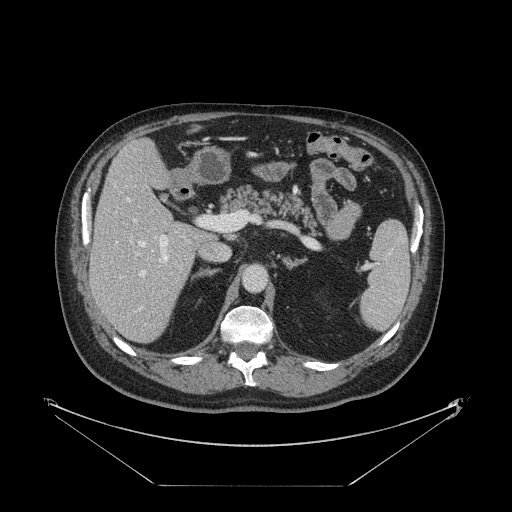

Liver | CT
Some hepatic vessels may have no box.
3 hepatic vessel regions appear at box(160, 235, 166, 258); box(126, 198, 129, 201); box(134, 219, 136, 221).